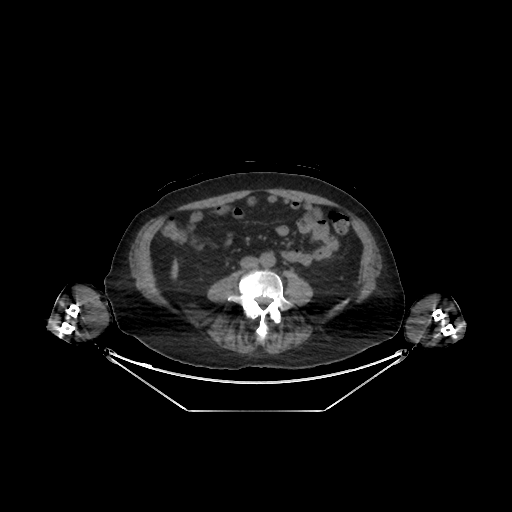

CT. Abdomen.
Liver at region(172, 261, 177, 277).